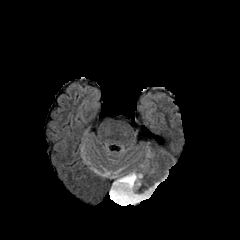
FLAIR MRI.
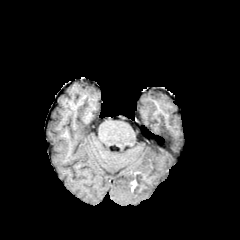
T1-weighted MRI of the same slice.
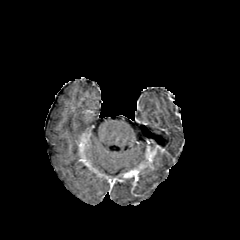
Same slice, post-contrast T1-weighted MR.
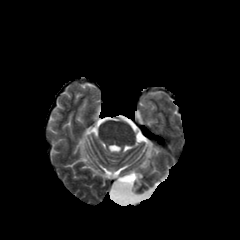
T2-weighted magnetic resonance.
Head, Image size 240x240
{"non-enhancing_tumor_core": ["<box>105,174,139,196</box>"], "edema": ["<box>104,167,124,177</box>", "<box>109,174,153,205</box>"], "enhancing_tumor": ["<box>115,170,138,181</box>"]}